Slice 108 of 155, Head
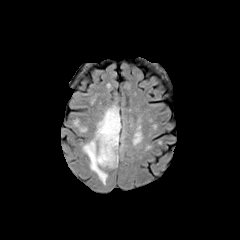
FLAIR magnetic resonance.
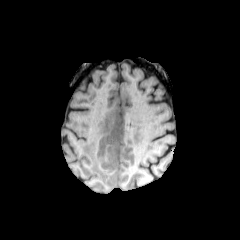
T1-weighted MR image.
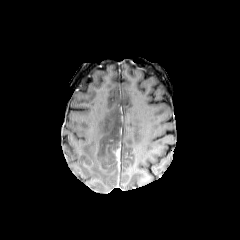
Post-contrast T1-weighted magnetic resonance.
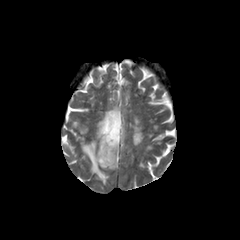
T2-weighted magnetic resonance.
Findings:
- enhancing tumor: rect(114, 144, 120, 169)
- edema: rect(82, 105, 125, 184)
- non-enhancing tumor core: rect(108, 141, 119, 168)